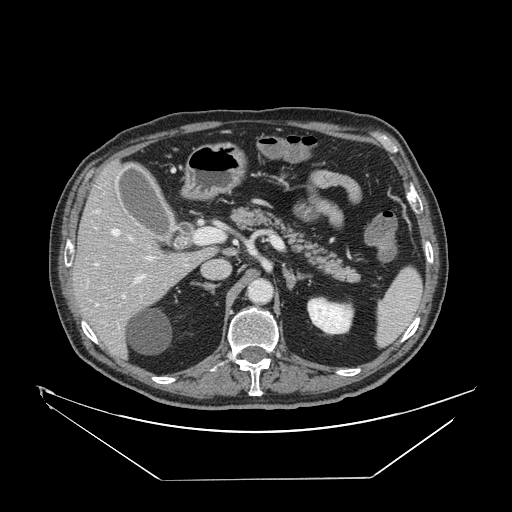
CT image
<segmentation>
  <pancreas>left=223, top=205, right=362, bottom=285</pancreas>
</segmentation>